Computed tomography 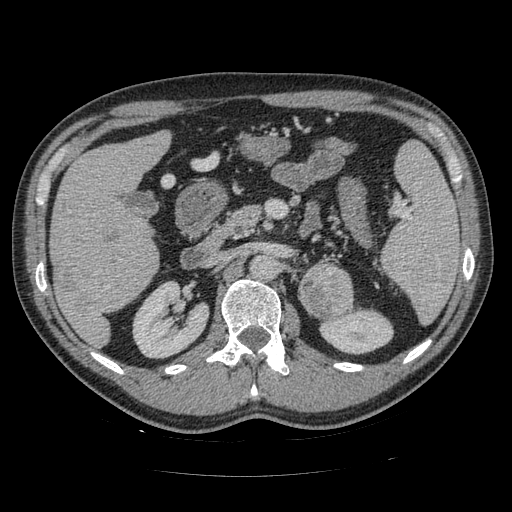
pancreas:
  - (left=226, top=204, right=260, bottom=235)
pancreatic_tumor:
  - (left=299, top=264, right=353, bottom=318)